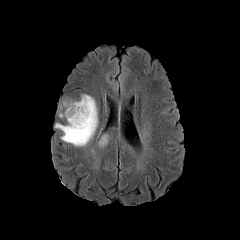
FLAIR MRI.
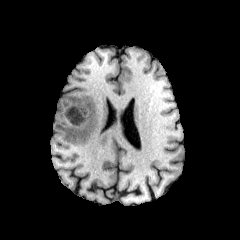
Same slice, T1-weighted MR.
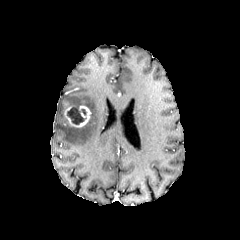
Same slice, post-contrast T1-weighted magnetic resonance.
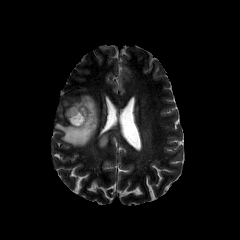
T2-weighted MR image.
Edema — box=[55, 94, 98, 146]; box=[99, 133, 107, 147].
Enhancing tumor — box=[63, 100, 91, 127].
Non-enhancing tumor core — box=[67, 104, 85, 125].